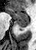

Medial temporal lobe. MR. 36x50.
{
  "anterior_hippocampus": [
    "<box>7,9,28,22</box>"
  ],
  "posterior_hippocampus": [
    "<box>16,23,28,30</box>"
  ]
}